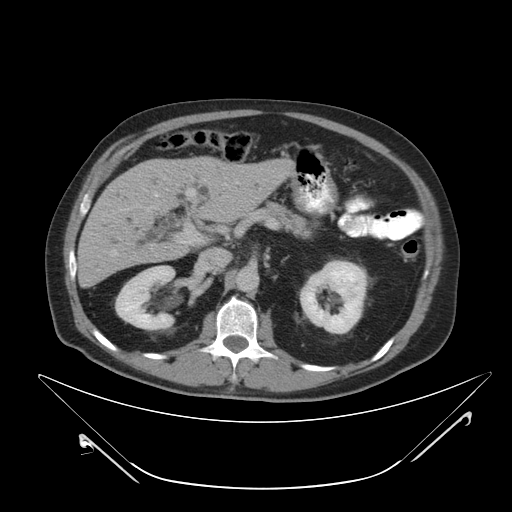

Abdomen. CT scan slice.
pancreas:
  - region(268, 203, 309, 236)